384x384 px
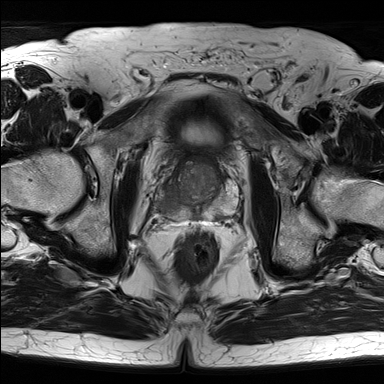
T2-weighted MR.
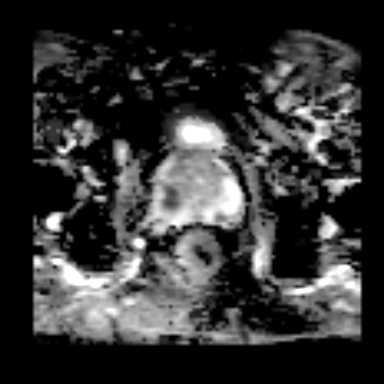
Same slice, ADC MR image.
{
  "prostate_transition_zone": [
    "box=[173, 160, 219, 205]"
  ],
  "prostate_peripheral_zone": [
    "box=[161, 173, 237, 220]"
  ]
}